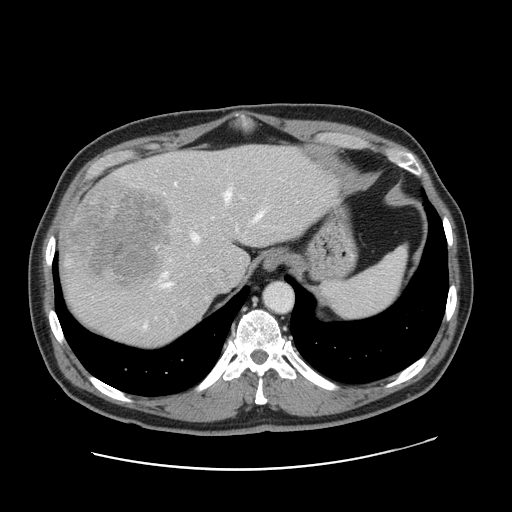
CT scan slice. Abdomen. 512x512.
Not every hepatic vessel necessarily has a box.
hepatic_vessel:
  - 144:318:147:328
  - 174:182:176:184
  - 236:226:237:230
  - 254:211:263:219
  - 191:233:199:240
  - 223:189:231:201
liver_tumor:
  - 65:183:171:288